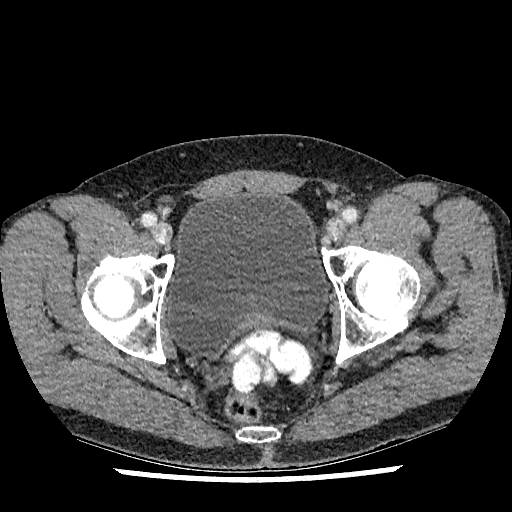 CT scan slice. Lower abdomen. Image size 512x512. Annotated regions:
* urinary bladder: x1=166 y1=195 x2=328 y2=354